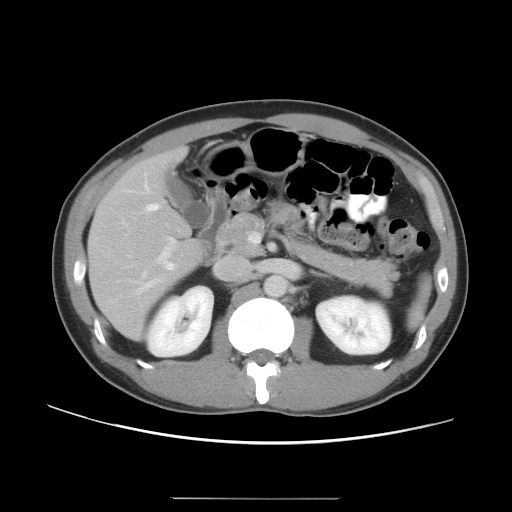 CT | Abdomen | Image size 512x512
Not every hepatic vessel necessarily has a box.
hepatic vessel: box(126, 172, 150, 194); box(145, 203, 160, 211); box(137, 279, 159, 294); box(143, 272, 146, 276); box(158, 238, 176, 269)